Brain. Slice 97 of 155.
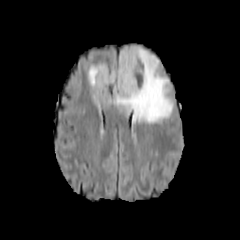
FLAIR MR image.
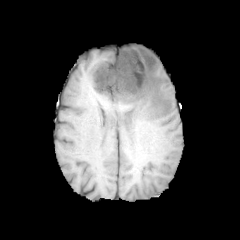
T1-weighted MR image.
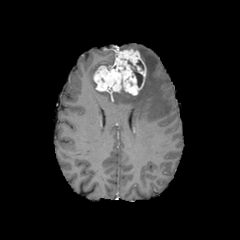
Post-contrast T1-weighted MR of the same slice.
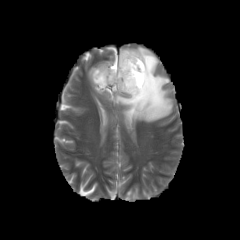
T2-weighted magnetic resonance.
Enhancing tumor: bounding box x1=92, y1=48, x2=146, y2=95.
Edema: bounding box x1=116, y1=47, x2=173, y2=121; x1=87, y1=62, x2=109, y2=89.
Non-enhancing tumor core: bounding box x1=131, y1=66, x2=143, y2=88.